FLAIR MR.
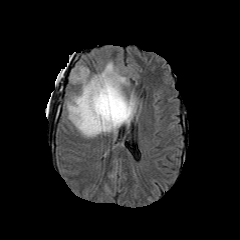
T1-weighted MR image.
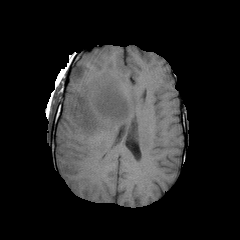
Post-contrast T1-weighted MR image.
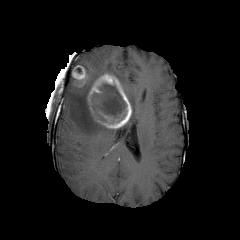
T2-weighted MRI.
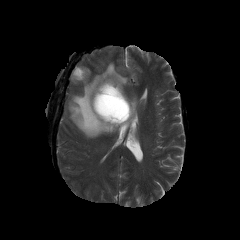
Enhancing tumor at (left=72, top=65, right=87, bottom=86), (left=87, top=73, right=132, bottom=128).
Non-enhancing tumor core at (left=95, top=83, right=126, bottom=119).
Edema at (left=67, top=61, right=129, bottom=137), (left=126, top=92, right=138, bottom=126).